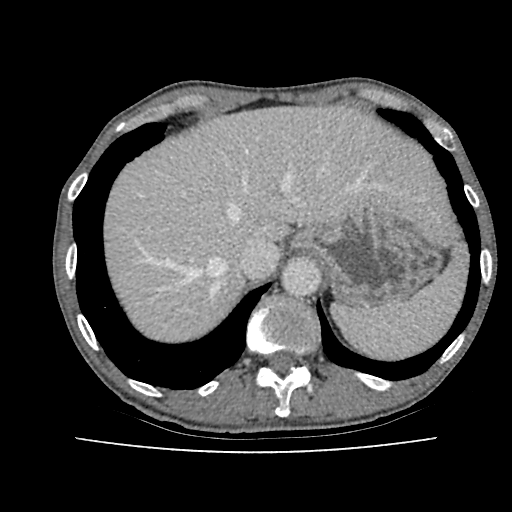 Abdomen | CT image
The liver is bounded by region(103, 106, 452, 339).